CT slice | Field of view 388x388 mm
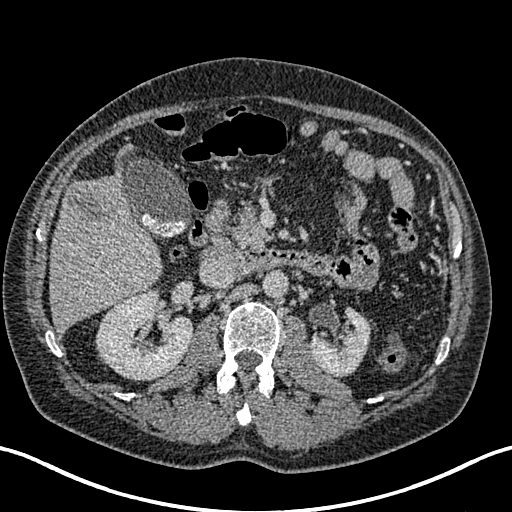

<segmentation>
  <liver>{"x1": 49, "y1": 176, "x2": 162, "y2": 333}, {"x1": 117, "y1": 143, "x2": 138, "y2": 160}</liver>
  <kidney>{"x1": 97, "y1": 292, "x2": 192, "y2": 379}, {"x1": 311, "y1": 309, "x2": 369, "y2": 375}</kidney>
  <focal_liver_lesion>{"x1": 66, "y1": 182, "x2": 114, "y2": 224}</focal_liver_lesion>
</segmentation>